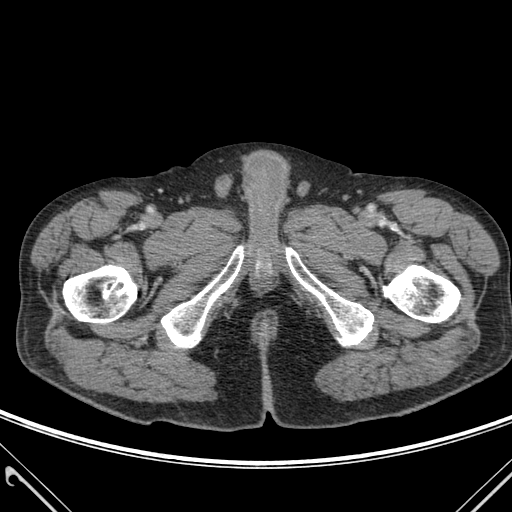
CT scan slice | Image size 512x512

Annotated regions:
- bone: [286,248,373,345], [161,246,243,347], [383,265,460,322], [63,265,136,322]